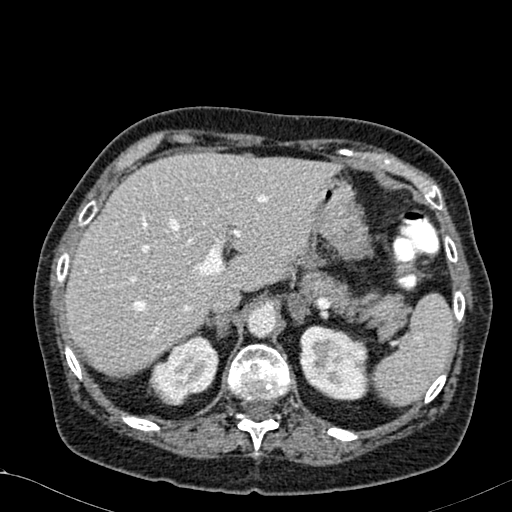

CT image. Liver.

The liver is located at bbox(65, 153, 341, 375). 2 kidney regions appear at bbox(150, 336, 217, 403); bbox(300, 326, 367, 399).